CT slice | Image size 512x512
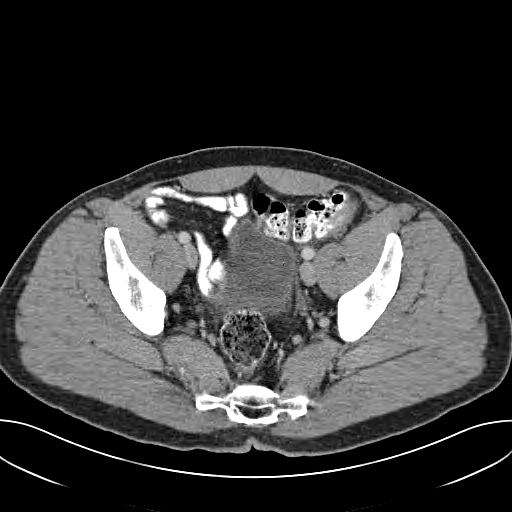
Colon tumor at 326 200 355 237.